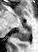

Medial temporal lobe. MRI slice.

The posterior hippocampus is located at box=[17, 28, 30, 41].